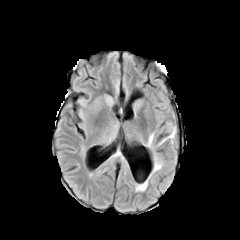
FLAIR MR.
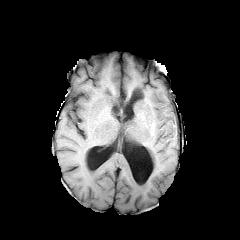
T1-weighted MRI.
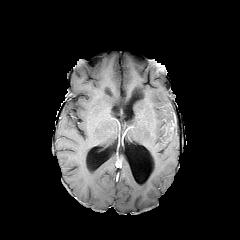
Post-contrast T1-weighted MR of the same slice.
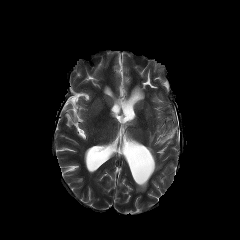
Same slice, T2-weighted magnetic resonance.
Edema: bbox=[136, 180, 147, 191]; bbox=[149, 153, 162, 178]; bbox=[159, 125, 175, 144]; bbox=[146, 133, 153, 148].